Slice 44/113; CT scan slice; Image size 512x512; Field of view 460x460 mm 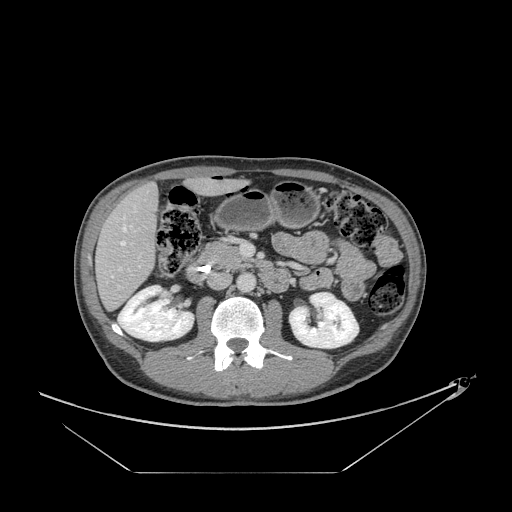
The pancreas is at box=[200, 242, 239, 266].